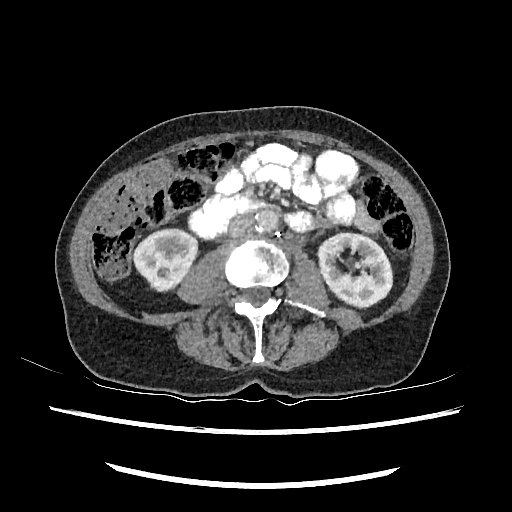
Image size 512x512, Abdomen, CT image

2 kidney regions are bounded by l=134, t=228, r=196, b=289; l=319, t=231, r=391, b=306.